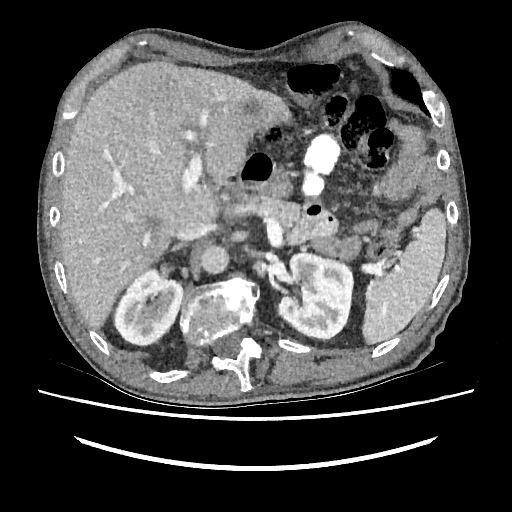 Computed tomography | Abdomen
<segmentation>
  <kidney><bbox>115, 270, 182, 344</bbox>, <bbox>273, 253, 352, 338</bbox></kidney>
  <hepatic_lesion><bbox>146, 217, 160, 236</bbox>, <bbox>244, 100, 259, 115</bbox></hepatic_lesion>
  <liver><bbox>61, 62, 290, 328</bbox></liver>
</segmentation>